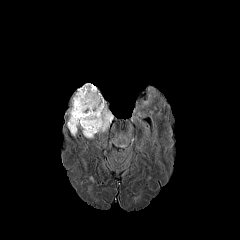
FLAIR MRI.
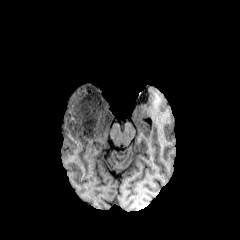
T1-weighted MRI.
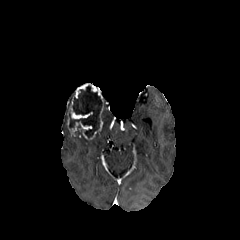
Post-contrast T1-weighted MR image.
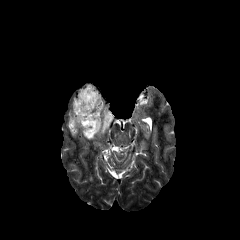
T2-weighted MR image of the same slice.
240x240 px
Findings:
- enhancing tumor: rect(70, 109, 93, 118); rect(67, 83, 108, 141)
- non-enhancing tumor core: rect(64, 87, 102, 136); rect(103, 108, 108, 125)
- edema: rect(100, 113, 112, 134)